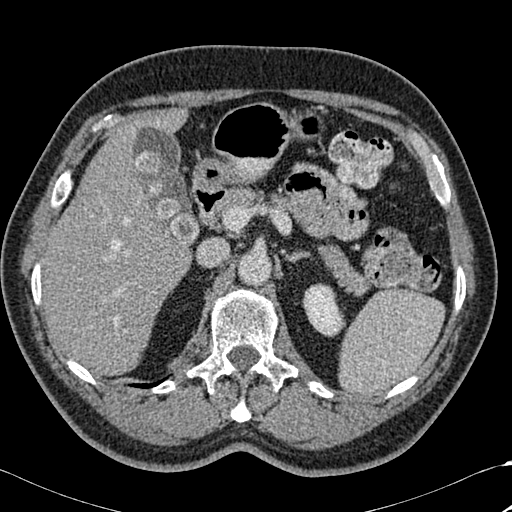 512x512 | CT image
2 liver regions are bounded by {"x1": 144, "y1": 111, "x2": 185, "y2": 131}, {"x1": 41, "y1": 122, "x2": 191, "y2": 375}. 10 bone regions appear at {"x1": 309, "y1": 382, "x2": 332, "y2": 397}, {"x1": 231, "y1": 400, "x2": 250, "y2": 421}, {"x1": 51, "y1": 172, "x2": 70, "y2": 206}, {"x1": 455, "y1": 268, "x2": 465, "y2": 309}, {"x1": 153, "y1": 381, "x2": 174, "y2": 392}, {"x1": 388, "y1": 377, "x2": 416, "y2": 396}, {"x1": 68, "y1": 361, "x2": 94, "y2": 383}, {"x1": 432, "y1": 169, "x2": 450, "y2": 204}, {"x1": 31, "y1": 265, "x2": 40, "y2": 303}, {"x1": 188, "y1": 290, "x2": 297, "y2": 390}. The kidney is bounded by {"x1": 304, "y1": 286, "x2": 341, "y2": 334}. The lung appears at {"x1": 130, "y1": 379, "x2": 164, "y2": 388}.